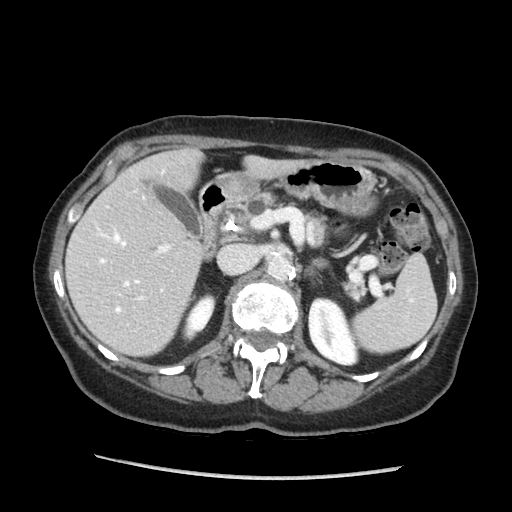 512x512; Computed tomography
{"pancreas": ["box=[242, 193, 273, 218]", "box=[308, 216, 326, 243]"]}